Abdomen | CT | 512x512 | Slice index 33 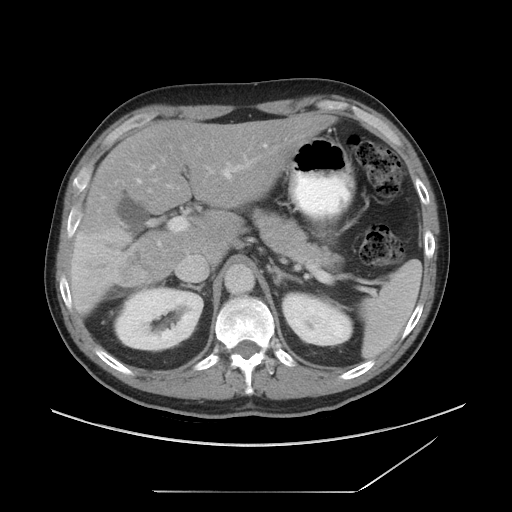
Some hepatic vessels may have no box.
Findings:
* liver tumor: (122,247,157,278)
* hepatic vessel: (224,170,229,177)